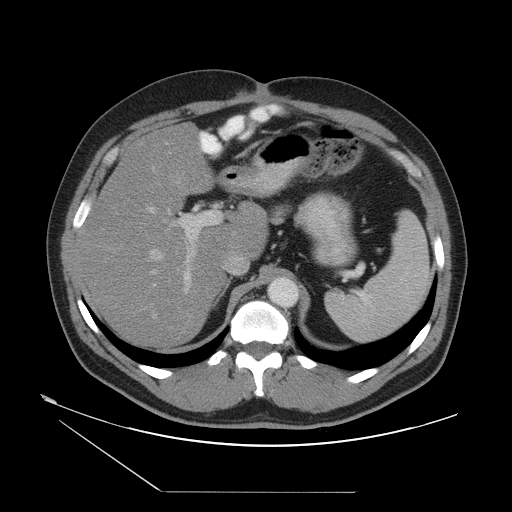
Computed tomography; Image size 512x512; Abdomen

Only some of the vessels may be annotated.
hepatic vessel: l=167, t=209, r=169, b=214; l=183, t=271, r=190, b=293; l=149, t=250, r=162, b=260; l=163, t=220, r=165, b=222; l=147, t=208, r=153, b=212; l=185, t=235, r=186, b=238; l=150, t=270, r=156, b=274; l=150, t=304, r=152, b=306; l=152, t=314, r=155, b=318; l=165, t=143, r=167, b=144; l=233, t=233, r=234, b=234; l=171, t=221, r=180, b=225; l=152, t=168, r=154, b=172